Image size 512x512 | CT image | Abdomen 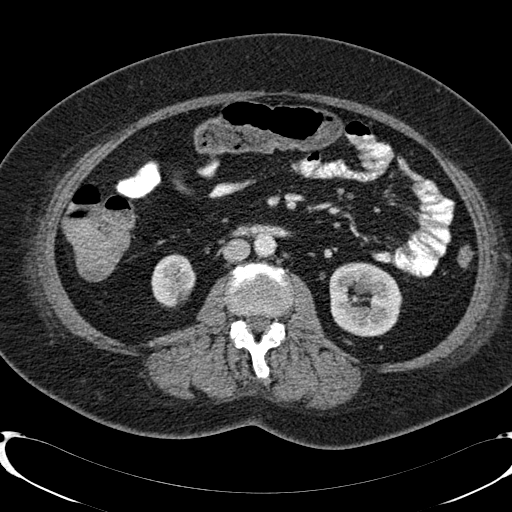
kidney: 153, 255, 194, 305; 330, 264, 400, 335